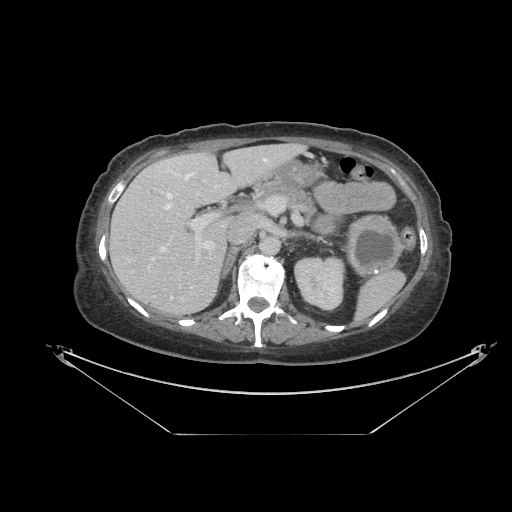

Computed tomography | Abdomen
Annotated regions:
* pancreatic tumor: box(347, 214, 399, 276)
* pancreas: box(256, 183, 316, 212); box(398, 239, 402, 260); box(345, 223, 351, 259)